Slice 490/689; Image size 512x512; CT image; Thorax

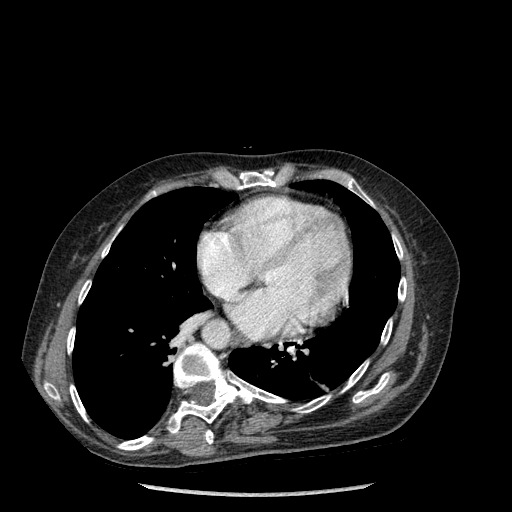 • bone (most prominent 15 of 16): [392,234,403,258], [232,170,284,189], [342,360,368,392], [293,395,330,412], [70,385,88,421], [398,277,406,301], [67,328,75,353], [101,228,120,257], [381,319,392,344], [118,436,153,450], [78,280,91,303], [167,343,286,433], [44,382,59,400], [353,373,389,403], [346,178,374,206]
• lung: [72,187,236,439], [229,180,400,399]